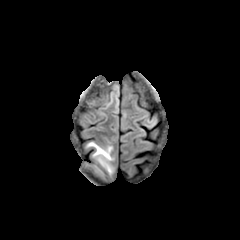
FLAIR magnetic resonance.
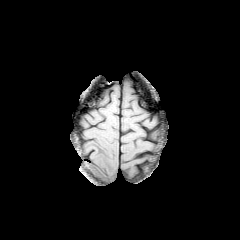
T1-weighted magnetic resonance of the same slice.
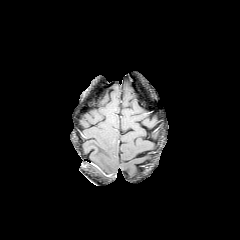
Post-contrast T1-weighted magnetic resonance of the same slice.
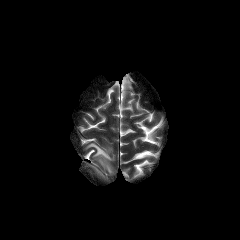
T2-weighted magnetic resonance.
Image size 240x240.
Annotated regions:
- edema: (86, 141, 113, 174)